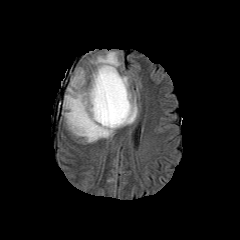
FLAIR magnetic resonance.
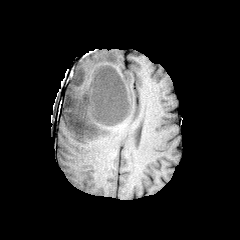
T1-weighted MR image of the same slice.
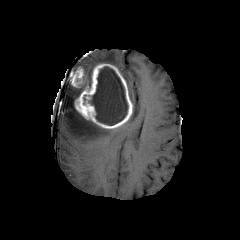
Same slice, post-contrast T1-weighted MRI.
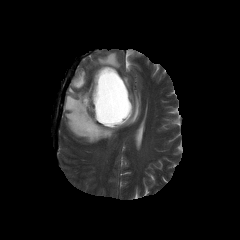
T2-weighted MRI.
Brain
enhancing tumor: <bbox>71, 63, 132, 128</bbox> | non-enhancing tumor core: <bbox>91, 66, 128, 125</bbox> | edema: <bbox>62, 82, 117, 142</bbox>, <bbox>83, 50, 122, 75</bbox>, <bbox>118, 75, 138, 127</bbox>